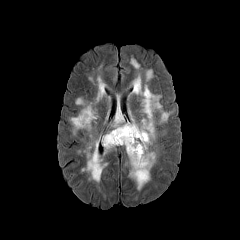
FLAIR MR image.
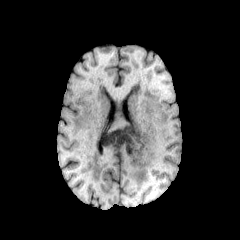
T1-weighted MR image.
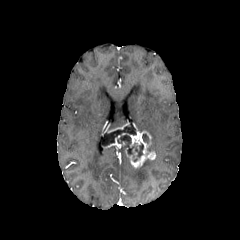
Post-contrast T1-weighted magnetic resonance of the same slice.
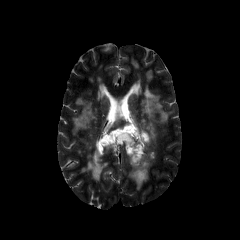
T2-weighted MR.
Head.
Non-enhancing tumor core: bounding box (left=101, top=125, right=143, bottom=157).
Enhancing tumor: bounding box (left=104, top=134, right=125, bottom=148), (left=127, top=124, right=155, bottom=168).
Edema: bounding box (left=111, top=113, right=125, bottom=128), (left=132, top=73, right=169, bottom=141), (left=128, top=159, right=155, bottom=190), (left=81, top=139, right=107, bottom=183), (left=70, top=98, right=97, bottom=136), (left=94, top=76, right=106, bottom=103), (left=144, top=70, right=153, bottom=83), (left=130, top=59, right=139, bottom=69).